Image size 512x512, Computed tomography
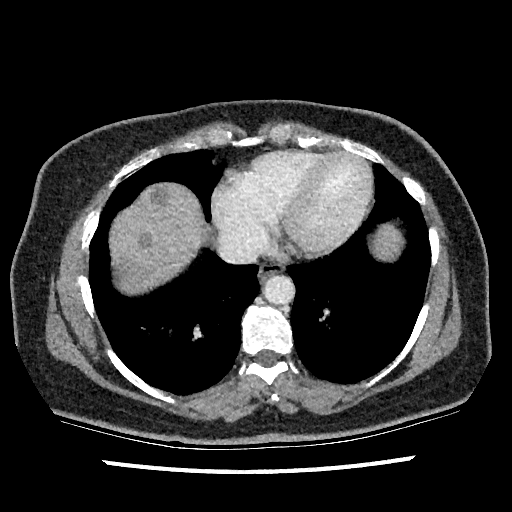 Liver: bounding box <bbox>111, 183, 201, 291</bbox>, <bbox>376, 228, 398, 256</bbox>.
Hepatic lesion: bounding box <bbox>152, 188, 167, 205</bbox>, <bbox>140, 235, 150, 246</bbox>.